Computed tomography. Slice 65/117.

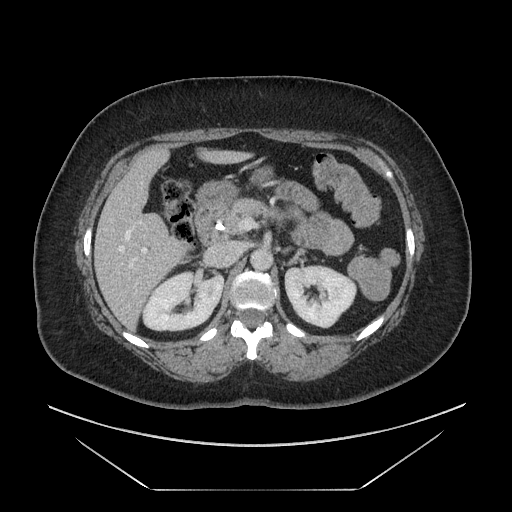
pancreas: box=[227, 199, 269, 228]